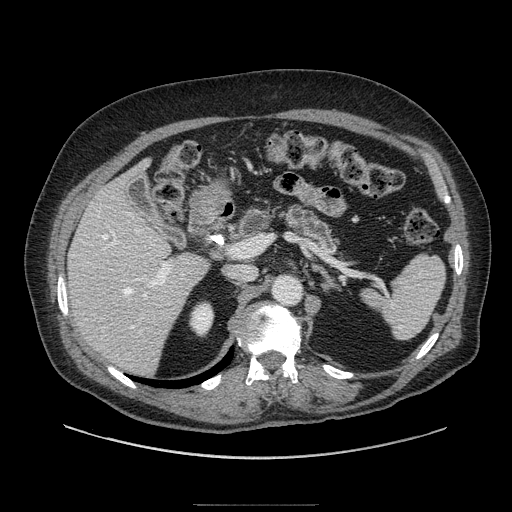 Abdomen, Computed tomography
Pancreas = 282 205 339 254, 232 210 272 240.